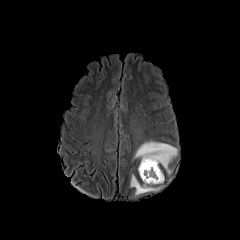
FLAIR MR image.
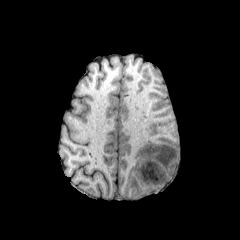
T1-weighted MR image of the same slice.
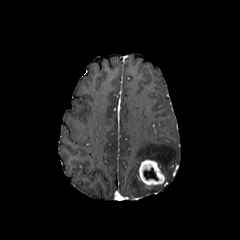
Post-contrast T1-weighted MRI of the same slice.
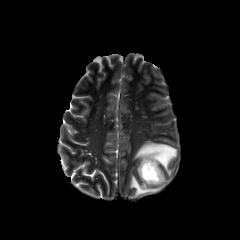
T2-weighted MR image.
Brain
{"edema": ["(left=130, top=174, right=164, bottom=195)", "(left=134, top=141, right=177, bottom=173)"], "non-enhancing_tumor_core": ["(left=143, top=168, right=157, bottom=179)"], "enhancing_tumor": ["(left=138, top=158, right=164, bottom=186)"]}